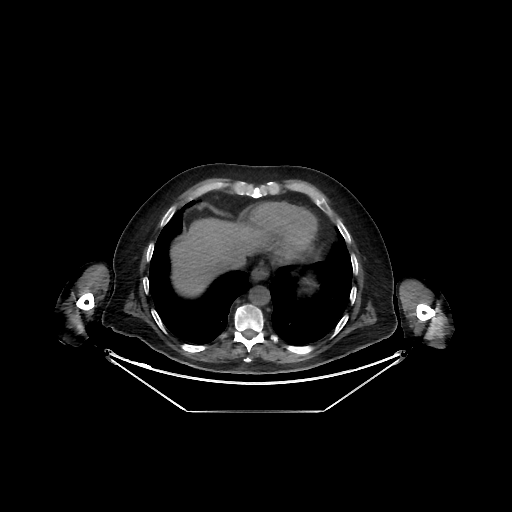
CT image

- liver: bbox(171, 218, 264, 300)